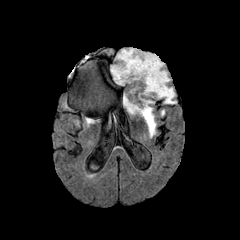
FLAIR MR.
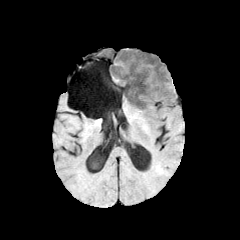
Same slice, T1-weighted magnetic resonance.
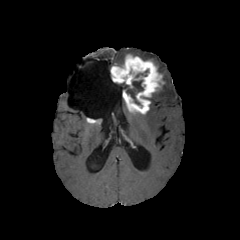
Same slice, post-contrast T1-weighted MR image.
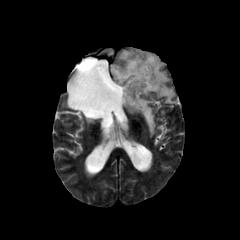
T2-weighted MRI of the same slice.
The enhancing tumor is located at box=[110, 54, 163, 113]. The non-enhancing tumor core is bounded by box=[122, 80, 143, 104]. 2 edema regions are located at box=[123, 102, 156, 136]; box=[114, 49, 177, 106].